FLAIR MR.
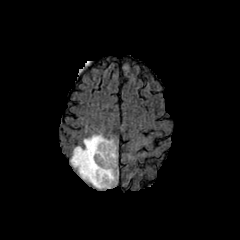
T1-weighted MRI.
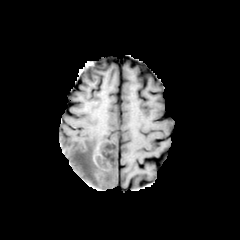
Post-contrast T1-weighted magnetic resonance.
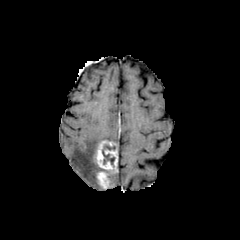
T2-weighted magnetic resonance.
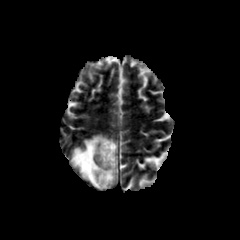
Brain | Image size 240x240
edema: bbox=[71, 133, 113, 188] | non-enhancing tumor core: bbox=[102, 151, 114, 164] | enhancing tumor: bbox=[95, 140, 117, 188]